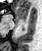 Image size 42x51 | Magnetic resonance

• anterior hippocampus: x1=17, y1=7, x2=28, y2=21
• posterior hippocampus: x1=22, y1=26, x2=24, y2=29